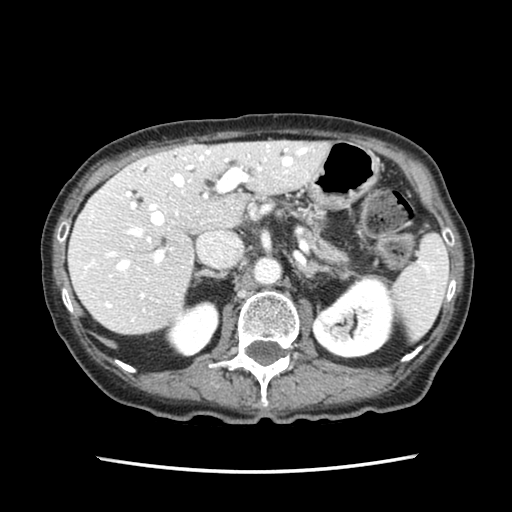
Computed tomography

pancreas:
  - region(306, 231, 347, 267)